CT scan slice | Field of view 370x370 mm
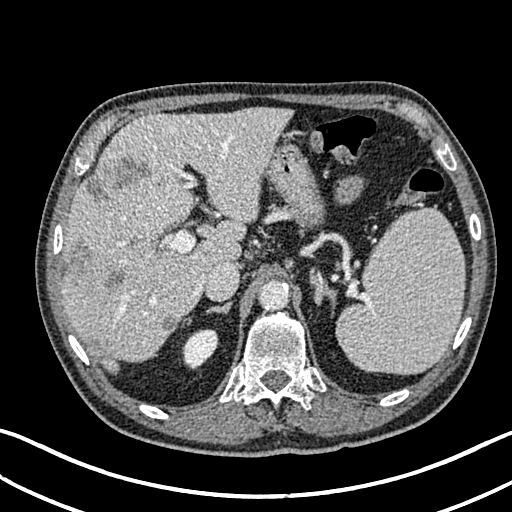 liver_lesion:
  - 104:268:126:287
  - 91:340:101:349
  - 161:315:174:331
  - 86:158:151:200
  - 64:239:90:274
kidney:
  - 184:330:216:366
liver:
  - 63:107:292:369